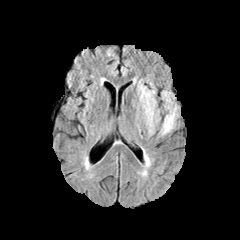
FLAIR MRI.
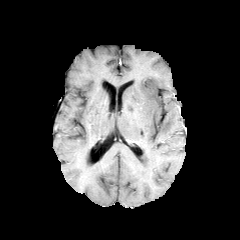
T1-weighted MRI.
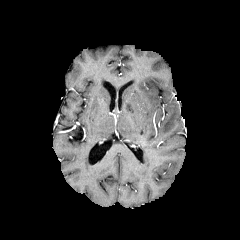
Same slice, post-contrast T1-weighted MR.
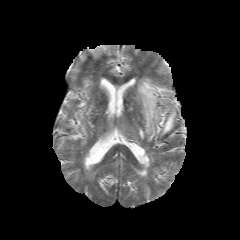
T2-weighted magnetic resonance of the same slice.
Head
The edema lies within (x1=137, y1=79, x2=177, y2=135).